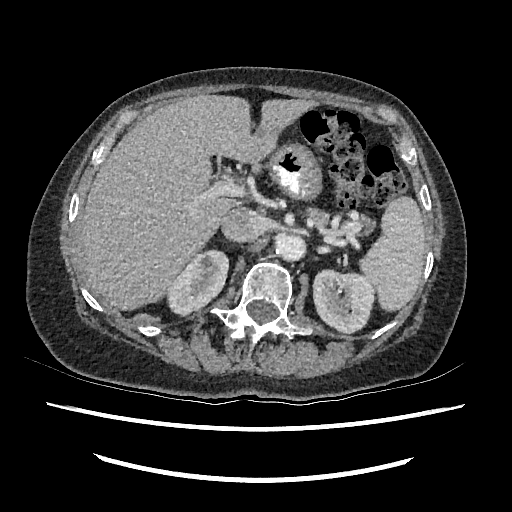
Liver | CT scan slice
The liver is located at 83 95 317 310. 2 kidney regions appear at 313 270 376 333, 168 251 228 314.